CT | Abdomen
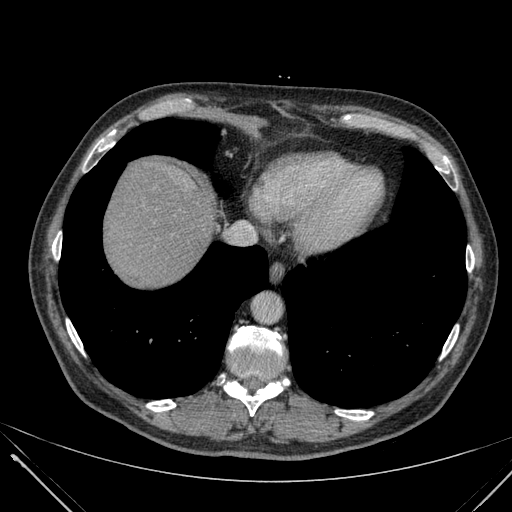

The liver is located at left=104, top=157, right=219, bottom=288.